Slice 363/629. Abdomen. CT image.

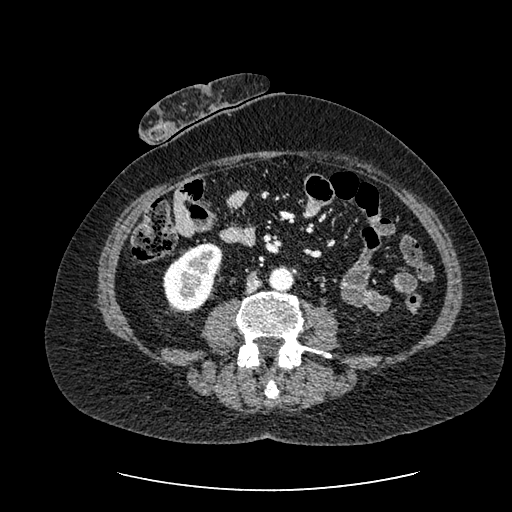
• kidney: x1=164 y1=244 x2=221 y2=310